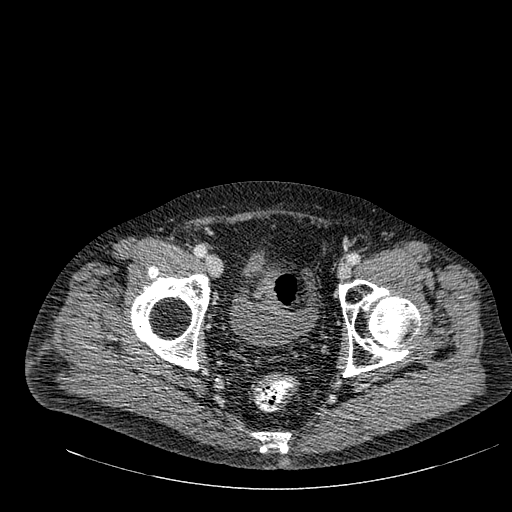

512x512, CT slice
Urinary bladder = bbox(229, 250, 318, 347).